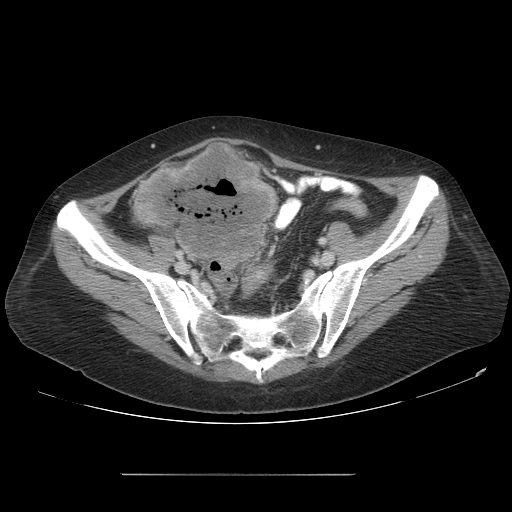 Computed tomography

colon tumor: rect(133, 143, 277, 267)